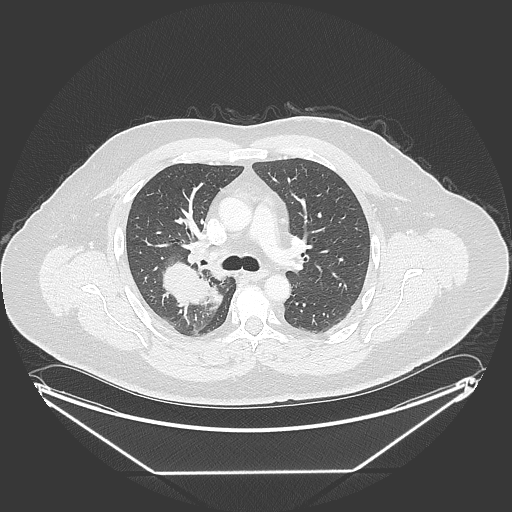 Lung; CT slice

The lung tumor lies within {"x1": 158, "y1": 255, "x2": 229, "y2": 315}.